Slice index 0 | Image size 320x320 | Prostate
T2-weighted MR image.
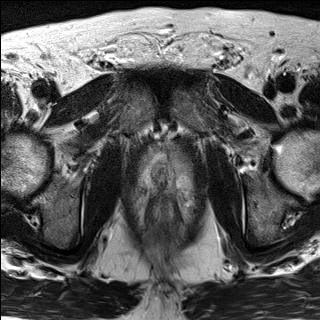
ADC MR image.
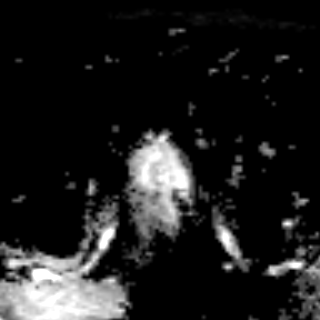
prostate transition zone: box=[137, 152, 197, 190]